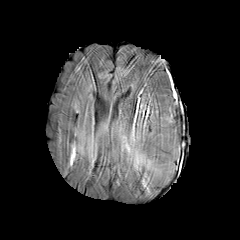
FLAIR MRI.
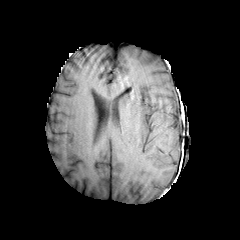
T1-weighted MRI.
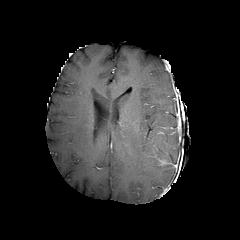
Post-contrast T1-weighted MRI.
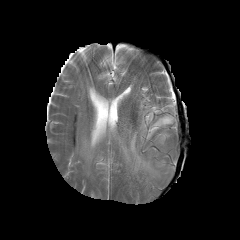
T2-weighted MR.
Brain. Image size 240x240.
{
  "edema": [
    "x1=148 y1=108 x2=173 y2=130"
  ]
}